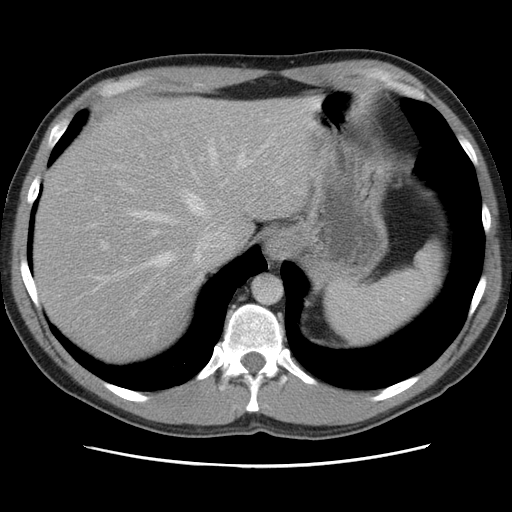 Image size 512x512 | CT

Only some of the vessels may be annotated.
The top 15 hepatic vessel regions (of 18) are located at x1=102 y1=242 x2=108 y2=249, x1=209 y1=140 x2=217 y2=165, x1=241 y1=146 x2=243 y2=150, x1=238 y1=152 x2=251 y2=167, x1=117 y1=181 x2=120 y2=184, x1=266 y1=120 x2=268 y2=121, x1=153 y1=230 x2=157 y2=235, x1=222 y1=138 x2=224 y2=139, x1=201 y1=158 x2=203 y2=160, x1=143 y1=253 x2=173 y2=266, x1=185 y1=190 x2=205 y2=215, x1=133 y1=312 x2=135 y2=314, x1=208 y1=212 x2=211 y2=213, x1=198 y1=243 x2=201 y2=248, x1=128 y1=210 x2=175 y2=224.